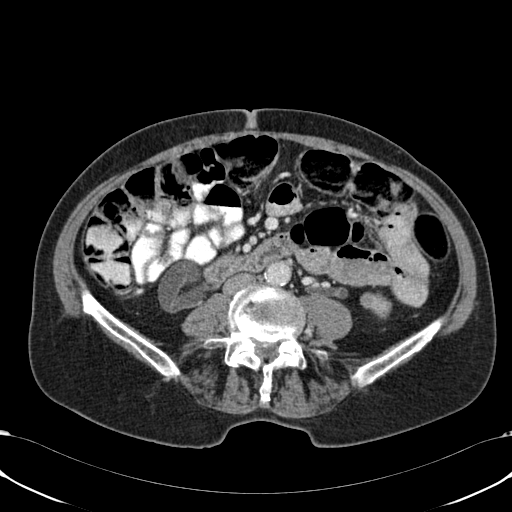

CT image. 512x512.

kidney:
  - <box>363,294,386,313</box>